CT scan slice. 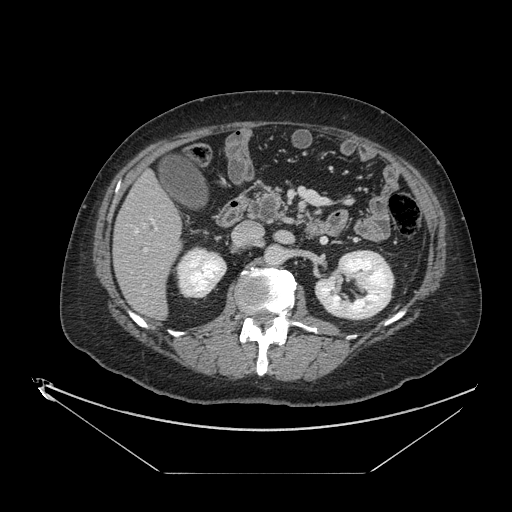 The pancreatic tumor lies within bbox(261, 197, 276, 211). The pancreas is located at bbox(256, 187, 285, 221).